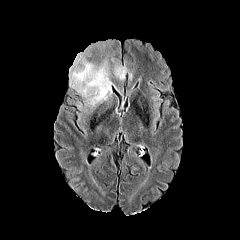
FLAIR magnetic resonance.
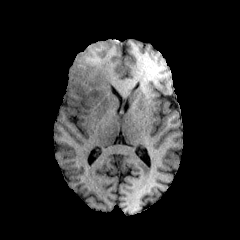
Same slice, T1-weighted MRI.
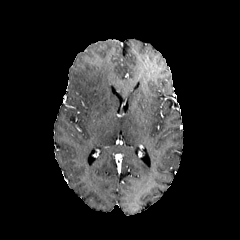
Post-contrast T1-weighted MR of the same slice.
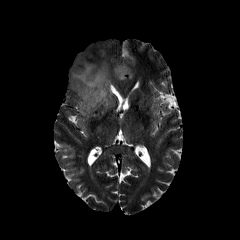
T2-weighted magnetic resonance.
Brain
edema:
  - 113,63,127,80
  - 69,57,115,110